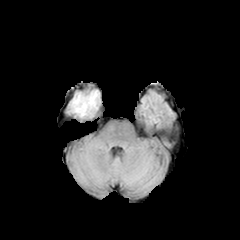
FLAIR MR image.
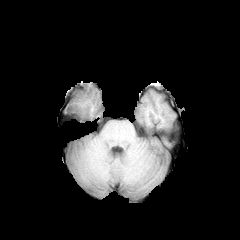
T1-weighted MR image.
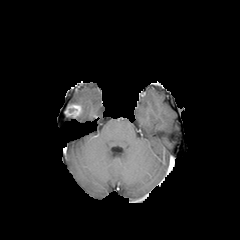
Post-contrast T1-weighted MR image.
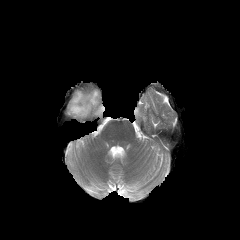
T2-weighted MR of the same slice.
Image size 240x240. Head.
<segmentation>
  <edema>69, 90, 100, 118</edema>
  <enhancing_tumor>65, 104, 82, 117</enhancing_tumor>
</segmentation>